Brain. Slice 54/155. 240x240.
FLAIR MR image.
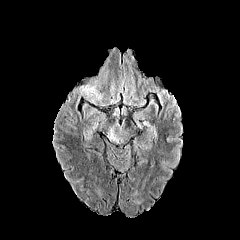
T1-weighted MR image.
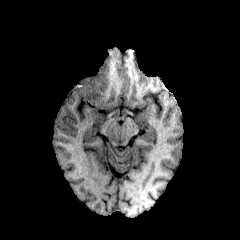
Post-contrast T1-weighted MRI.
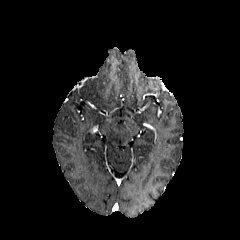
T2-weighted MR.
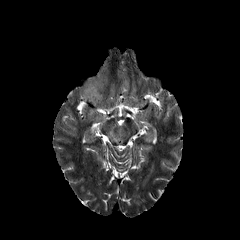
The edema lies within box=[79, 78, 102, 105].